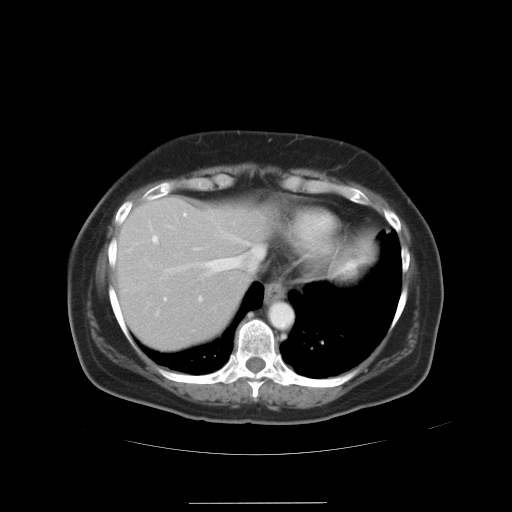 CT slice
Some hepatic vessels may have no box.
hepatic_vessel:
  - <box>183,212,186,216</box>
  - <box>245,242,247,243</box>
  - <box>164,298,165,300</box>
  - <box>151,234,158,243</box>
  - <box>164,246,263,275</box>
  - <box>198,297,201,300</box>